Head, Slice 67 of 155
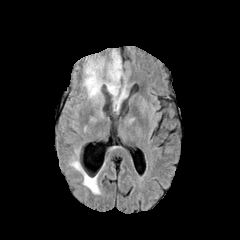
FLAIR MR image.
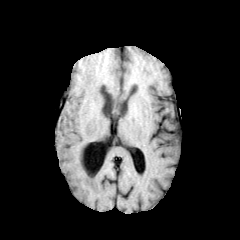
Same slice, T1-weighted magnetic resonance.
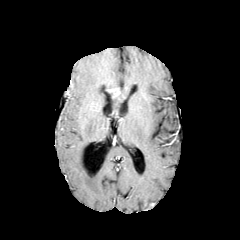
Post-contrast T1-weighted MRI of the same slice.
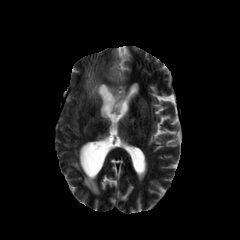
T2-weighted MRI.
Edema = 83:64:104:100, 69:149:100:194, 105:52:127:111.
Enhancing tumor = 112:89:120:99.